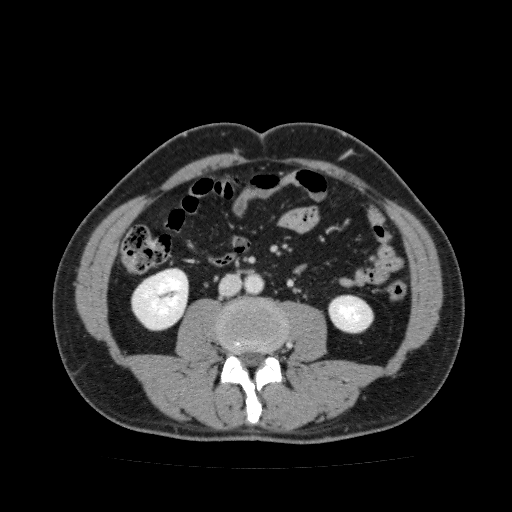

Computed tomography; Image size 512x512

2 kidney regions are located at (132, 269, 187, 329), (329, 296, 372, 332).